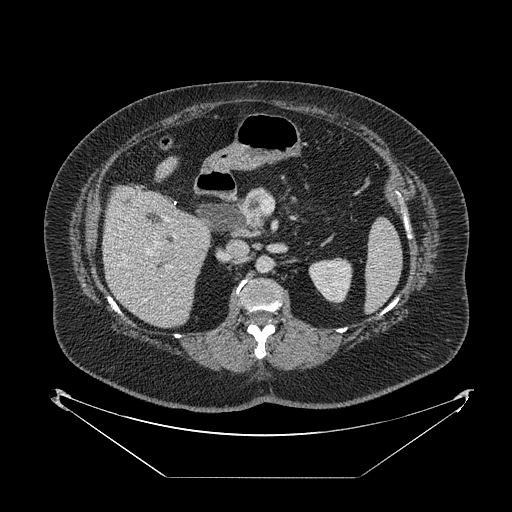

512x512. CT scan slice. Annotated regions:
* pancreas: {"x1": 243, "y1": 187, "x2": 275, "y2": 228}